Computed tomography. Field of view 350 mm wide, 0.70 mm slice spacing. 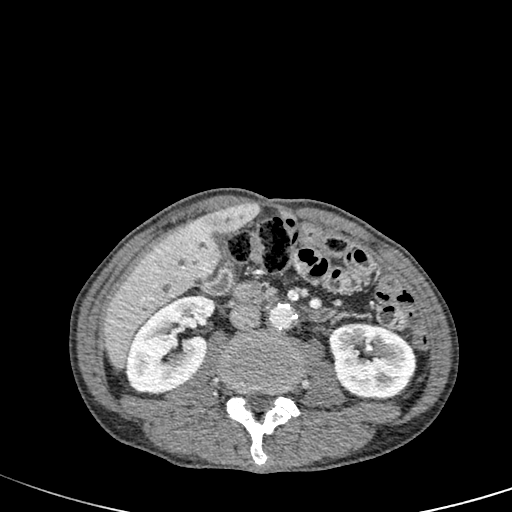

The liver appears at box(103, 210, 223, 371). 2 kidney regions appear at box(127, 296, 214, 392); box(330, 324, 414, 397). The focal liver lesion lies within box(215, 203, 258, 233).